CT slice; Slice index 137; Abdomen

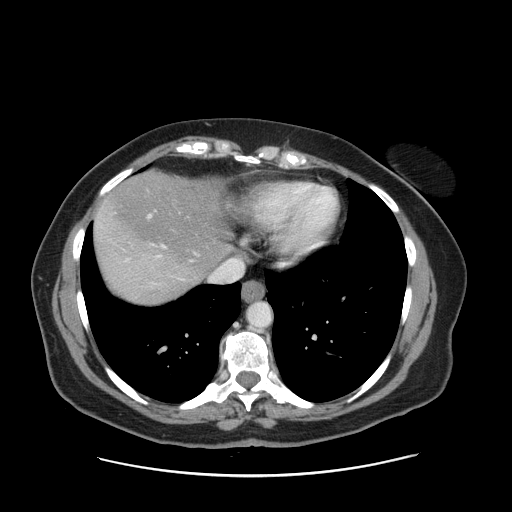

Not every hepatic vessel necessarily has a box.
hepatic vessel: (x1=148, y1=214, x2=151, y2=217)